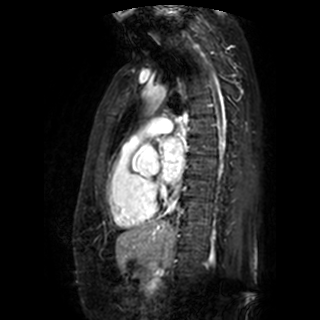

Heart; Magnetic resonance
The left atrium appears at bbox(161, 138, 184, 182).